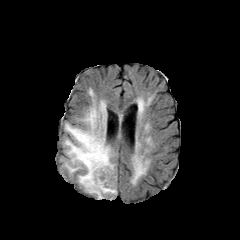
FLAIR MRI.
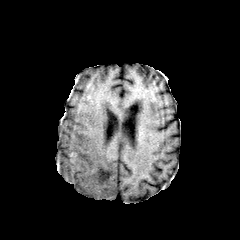
Same slice, T1-weighted MRI.
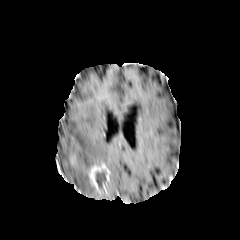
Post-contrast T1-weighted MR.
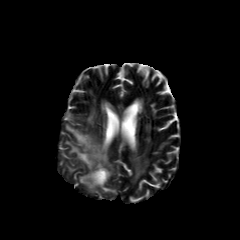
Same slice, T2-weighted MRI.
Image size 240x240
Non-enhancing tumor core — {"x1": 96, "y1": 170, "x2": 109, "y2": 194}.
Enhancing tumor — {"x1": 88, "y1": 163, "x2": 110, "y2": 194}.
Edema — {"x1": 135, "y1": 162, "x2": 143, "y2": 177}, {"x1": 63, "y1": 100, "x2": 116, "y2": 199}.